CT, Slice 55 of 109
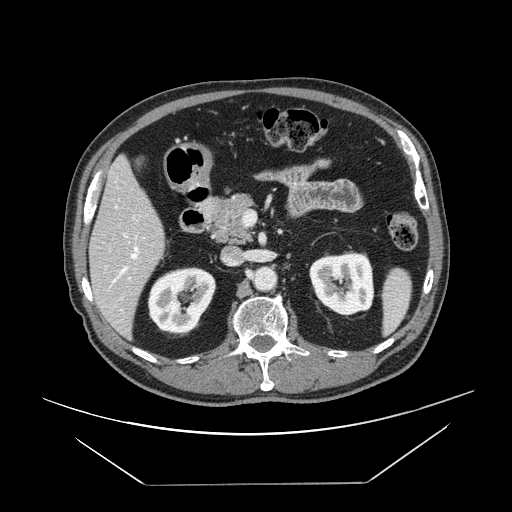 pancreas:
  - 204 194 254 245